FLAIR magnetic resonance.
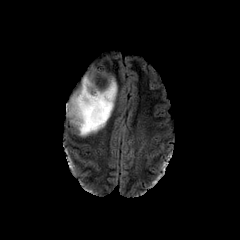
T1-weighted MR image.
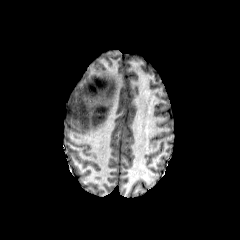
Post-contrast T1-weighted MR image.
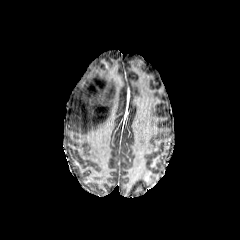
T2-weighted MR.
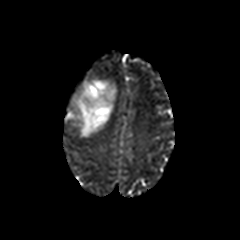
Head
The edema lies within (67,76,117,137).